CT, 512x512 px, Abdomen, Slice index 47 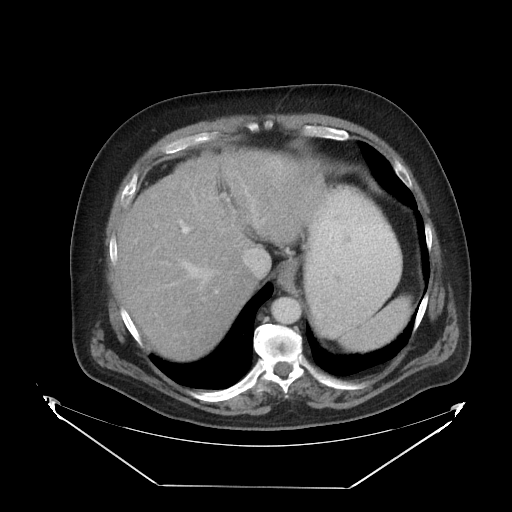
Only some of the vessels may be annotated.
7 hepatic vessel regions appear at 253,210,263,226; 181,262,216,288; 222,229,223,230; 194,200,197,206; 243,248,268,276; 201,216,203,217; 184,231,186,232.